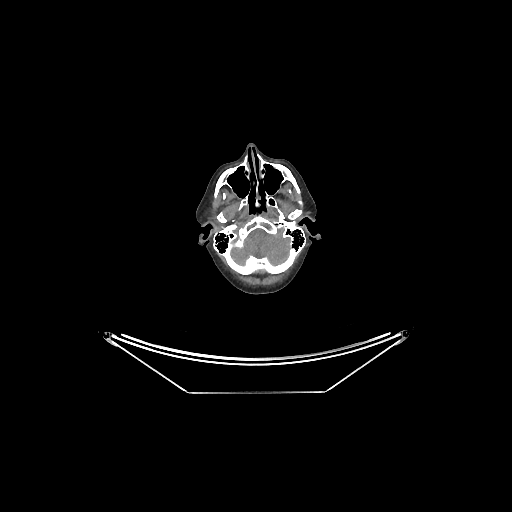

Computed tomography; 512x512 px; Head
{"brain": ["x1=230 y1=228 x2=291 y2=266"]}